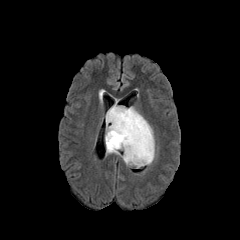
FLAIR magnetic resonance.
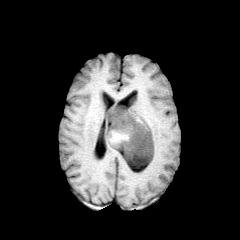
Same slice, T1-weighted MR.
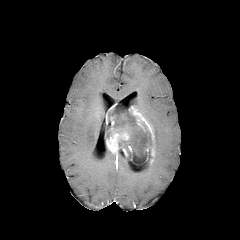
Post-contrast T1-weighted magnetic resonance.
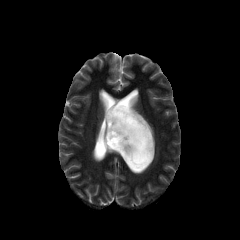
Same slice, T2-weighted MR.
enhancing_tumor:
  - [x1=106, y1=116, x2=131, y2=156]
  - [x1=106, y1=103, x2=116, y2=124]
  - [x1=129, y1=106, x2=155, y2=162]
non-enhancing_tumor_core:
  - [x1=105, y1=105, x2=152, y2=168]
edema:
  - [x1=118, y1=151, x2=134, y2=167]